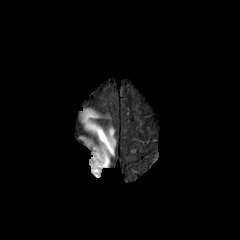
FLAIR MR image.
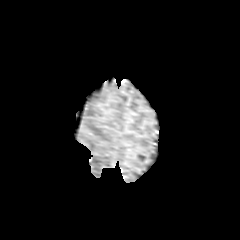
Same slice, T1-weighted MRI.
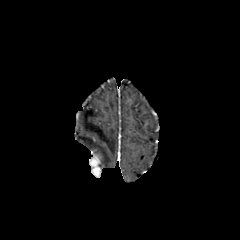
Post-contrast T1-weighted MR image.
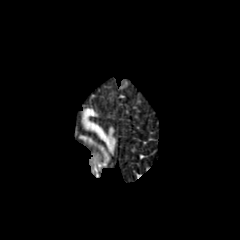
T2-weighted MR image of the same slice.
enhancing tumor: left=89, top=149, right=103, bottom=177 | edema: left=80, top=109, right=115, bottom=167